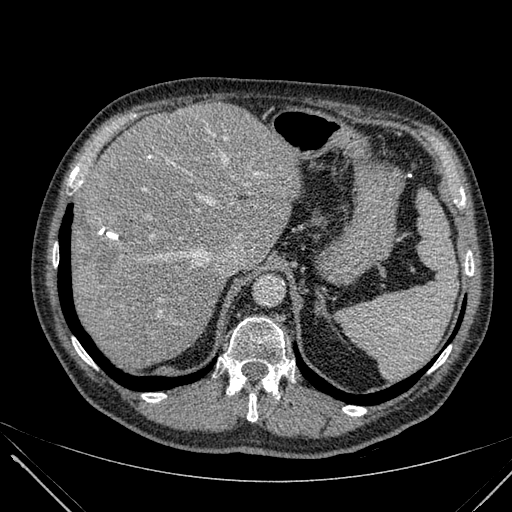
CT image
Findings:
* hepatic lesion: (119, 223, 127, 236), (97, 242, 118, 277)
* liver: (71, 103, 299, 367)